240x240 | Slice index 87 | Head
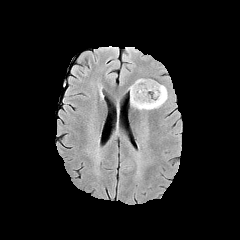
FLAIR MR image.
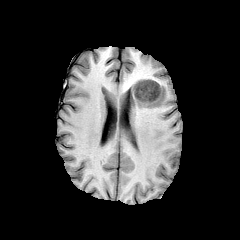
Same slice, T1-weighted MR image.
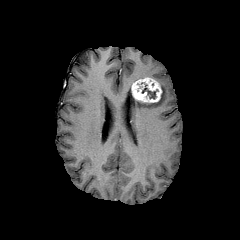
Same slice, post-contrast T1-weighted MR.
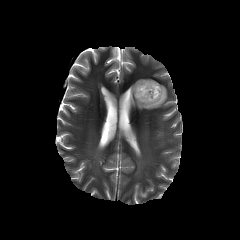
Same slice, T2-weighted MR image.
The non-enhancing tumor core lies within 137:82:158:99. The enhancing tumor is at 131:77:161:102. The edema lies within 128:84:168:109.